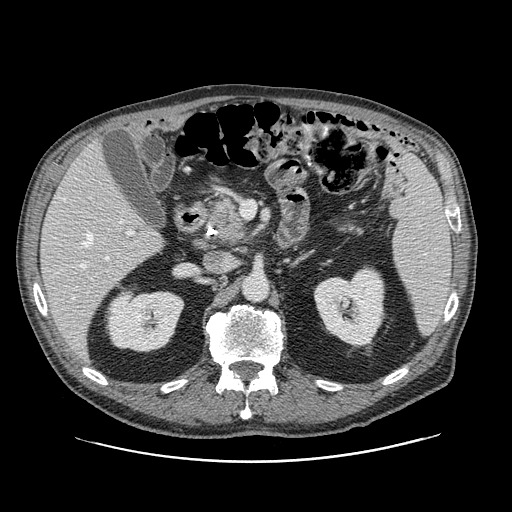

512x512; CT slice
pancreas: (210, 199, 244, 245), (340, 224, 359, 232) | pancreatic tumor: (217, 221, 239, 244)